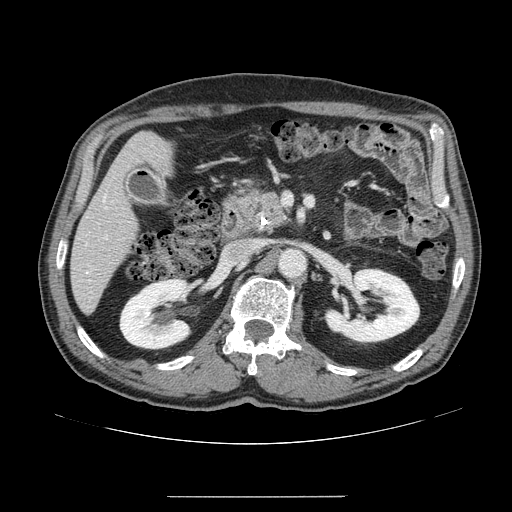 CT scan slice, Abdomen
Pancreas — rect(238, 188, 287, 236).